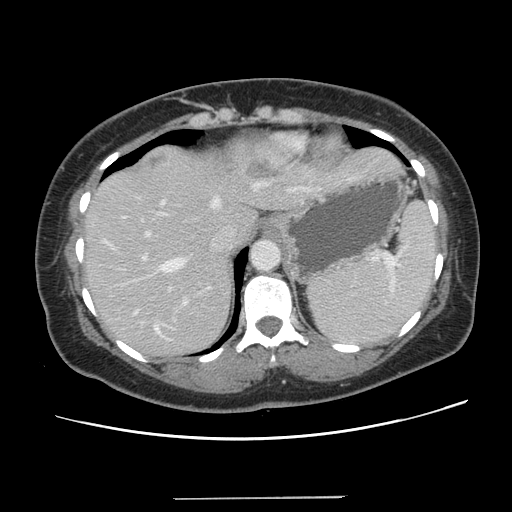

CT scan slice; Liver

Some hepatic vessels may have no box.
Hepatic vessel at (left=169, top=288, right=170, bottom=290), (left=102, top=239, right=110, bottom=244), (left=254, top=182, right=266, bottom=189), (left=183, top=299, right=187, bottom=304), (left=289, top=187, right=310, bottom=190), (left=208, top=287, right=209, bottom=288), (left=212, top=198, right=219, bottom=207), (left=162, top=200, right=164, bottom=203), (left=122, top=217, right=125, bottom=217), (left=161, top=259, right=184, bottom=271), (left=154, top=325, right=163, bottom=336), (left=134, top=310, right=138, bottom=313), (left=143, top=256, right=146, bottom=259), (left=146, top=232, right=149, bottom=235), (left=317, top=187, right=319, bottom=189).
Liver tumor at (left=148, top=155, right=161, bottom=167).